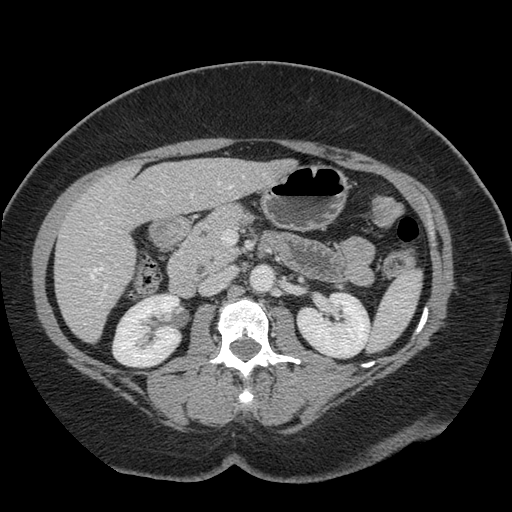 CT image | 512x512 | Abdomen
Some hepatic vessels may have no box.
Hepatic vessel: bounding box rect(229, 185, 233, 188); rect(117, 189, 118, 191); rect(158, 202, 163, 202); rect(99, 222, 102, 224); rect(100, 285, 107, 299); rect(191, 195, 192, 196); rect(217, 182, 220, 184); rect(90, 265, 103, 281).